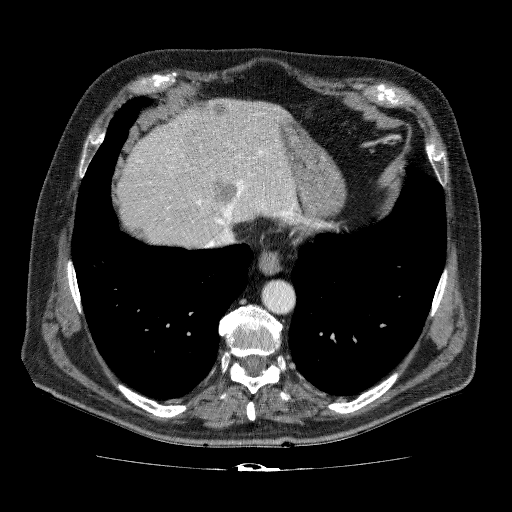
CT scan slice.
Segmented structures:
• liver lesion: left=201, top=171, right=234, bottom=203; left=186, top=99, right=232, bottom=118; left=130, top=221, right=150, bottom=241
• liver: left=118, top=98, right=301, bottom=246